Slice 60 of 155 | Image width 240 mm | 240x240
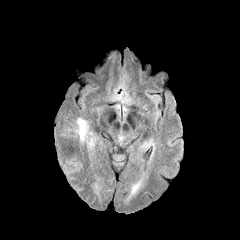
FLAIR magnetic resonance.
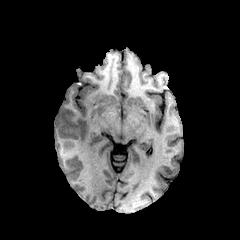
T1-weighted MRI.
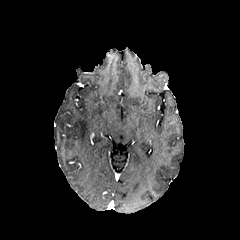
Post-contrast T1-weighted magnetic resonance.
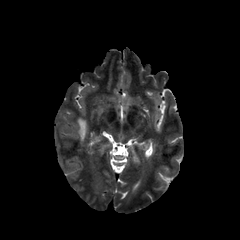
T2-weighted MRI.
Edema: [73, 118, 88, 141].